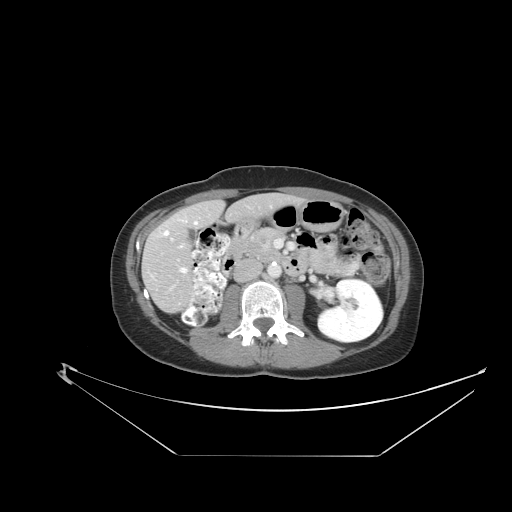
512x512, Computed tomography, Abdomen

pancreatic_tumor:
  - 251 228 277 250
pancreas:
  - 230 230 282 262